FLAIR MRI.
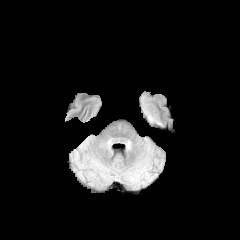
T1-weighted MR.
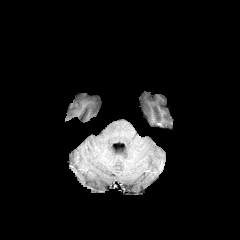
Post-contrast T1-weighted MR.
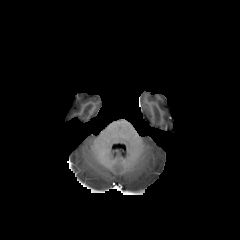
T2-weighted MR.
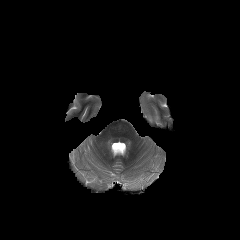
Head
Edema — x1=141, y1=96, x2=161, y2=124.